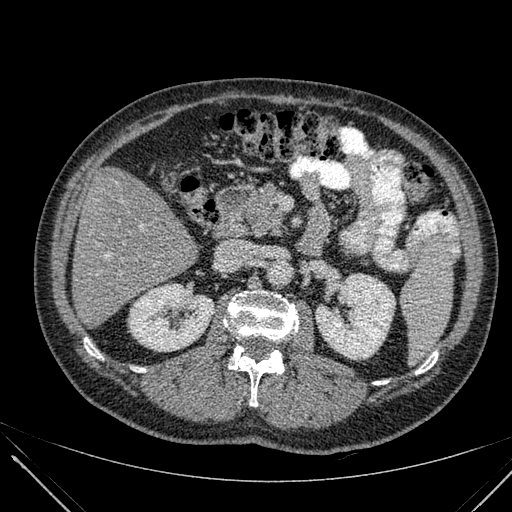

Liver | CT
<segmentation>
  <liver>72,167,199,324</liver>
  <kidney>129,284,213,350; 316,274,395,359</kidney>
</segmentation>